CT; Slice 30 of 60; Image size 512x512

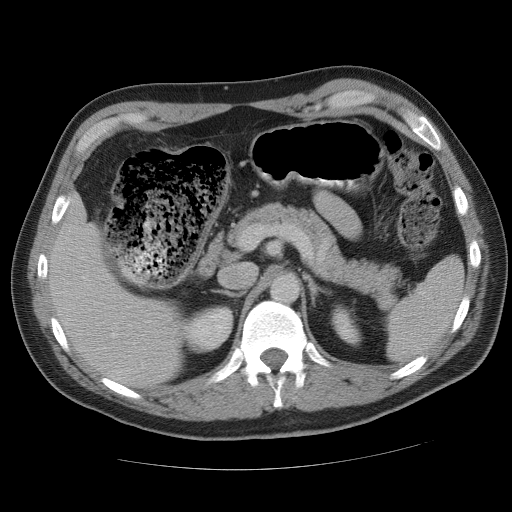
Annotated regions:
- spleen: l=385, t=257, r=463, b=360